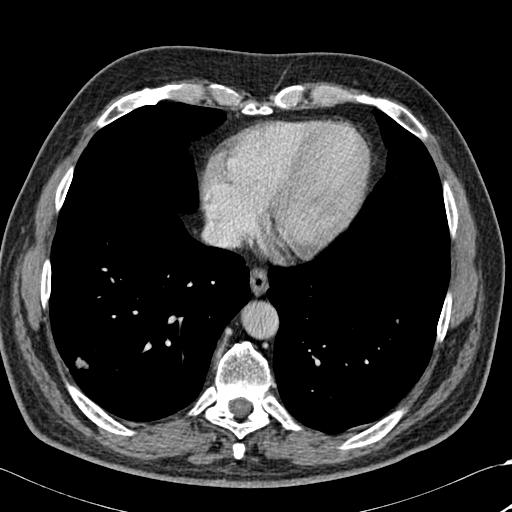
Chest; CT
12 bone regions appear at bbox=[243, 103, 271, 114]; bbox=[437, 296, 451, 339]; bbox=[98, 85, 185, 126]; bbox=[362, 96, 426, 137]; bbox=[190, 341, 299, 438]; bbox=[68, 386, 132, 435]; bbox=[233, 443, 244, 458]; bbox=[55, 169, 72, 209]; bbox=[275, 87, 294, 106]; bbox=[41, 261, 50, 305]; bbox=[341, 411, 402, 448]; bbox=[444, 184, 457, 233]. 2 lung regions appear at bbox=[49, 102, 251, 421]; bbox=[266, 109, 450, 434].